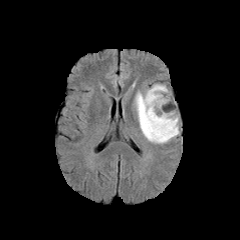
FLAIR MRI.
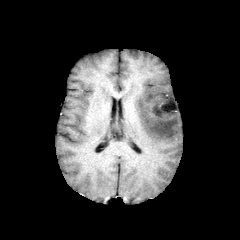
Same slice, T1-weighted magnetic resonance.
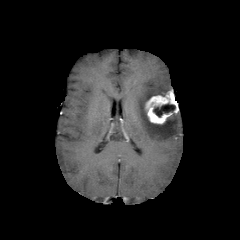
Post-contrast T1-weighted MR.
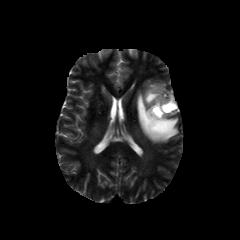
T2-weighted magnetic resonance of the same slice.
240x240 px; Brain
The non-enhancing tumor core lies within box=[153, 103, 175, 117]. The edema is bounded by box=[135, 83, 179, 143]. The enhancing tumor is at box=[144, 90, 178, 124].